Abdomen. CT scan slice. Slice 35/92. 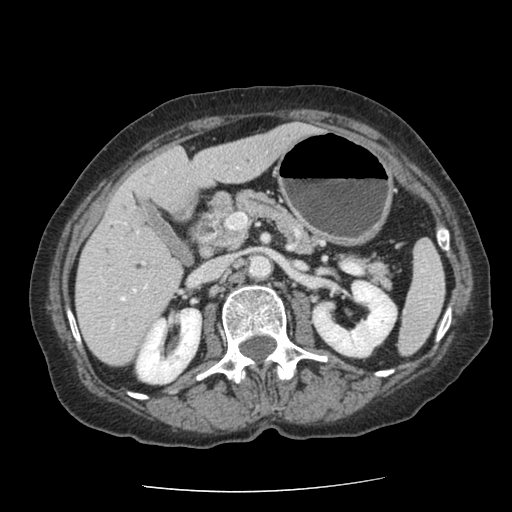

Findings:
- pancreas: <box>344,255,389,286</box>, <box>211,191,315,253</box>